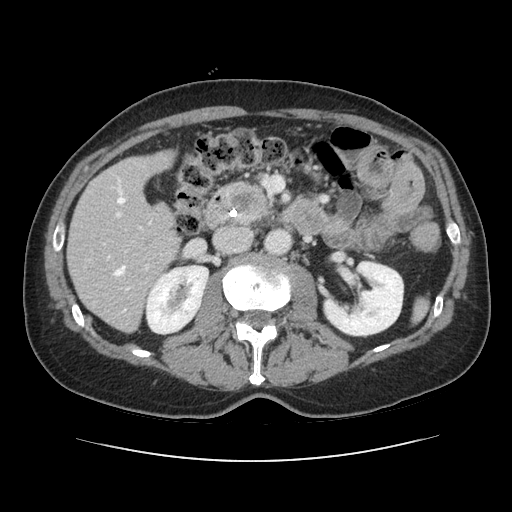 Abdomen, CT
<segmentation>
  <pancreatic_tumor>x1=232, y1=192, x2=254, y2=211</pancreatic_tumor>
  <pancreas>x1=224, y1=184, x2=266, y2=225</pancreas>
</segmentation>